FLAIR MRI.
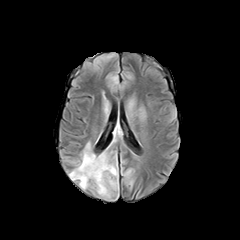
T1-weighted MR.
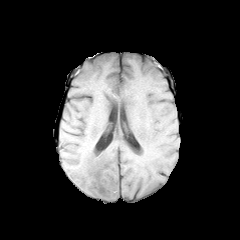
Post-contrast T1-weighted MRI.
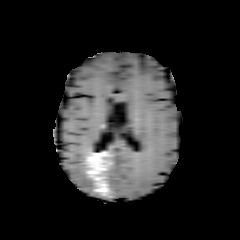
T2-weighted magnetic resonance.
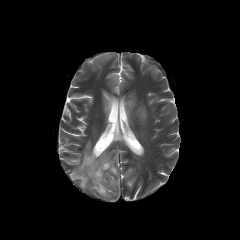
240x240 px
Edema: l=70, t=151, r=91, b=187; l=104, t=156, r=117, b=175.
Enhancing tumor: l=86, t=154, r=107, b=195.
Non-enhancing tumor core: l=92, t=174, r=99, b=191; l=99, t=176, r=111, b=193.